FLAIR MRI.
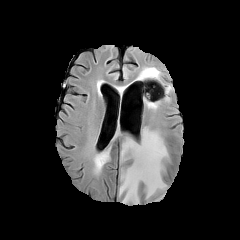
T1-weighted magnetic resonance.
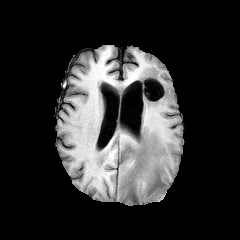
Post-contrast T1-weighted magnetic resonance.
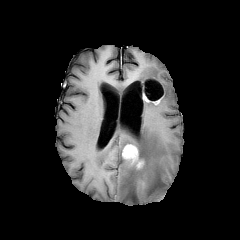
T2-weighted magnetic resonance.
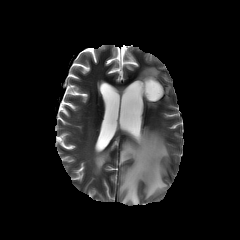
Brain
Non-enhancing tumor core = rect(137, 147, 145, 170).
Edema = rect(119, 127, 168, 203); rect(94, 152, 108, 171); rect(139, 67, 159, 79).
Enhancing tumor = rect(122, 144, 144, 169).